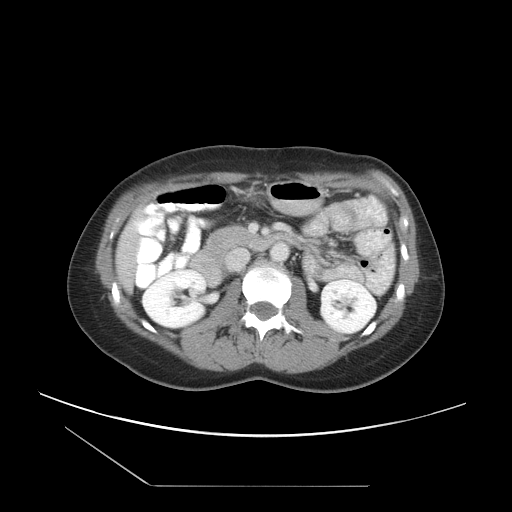 CT slice
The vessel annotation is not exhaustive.
hepatic_vessel:
  - 133,222,137,230